Slice 29 of 37. CT slice.

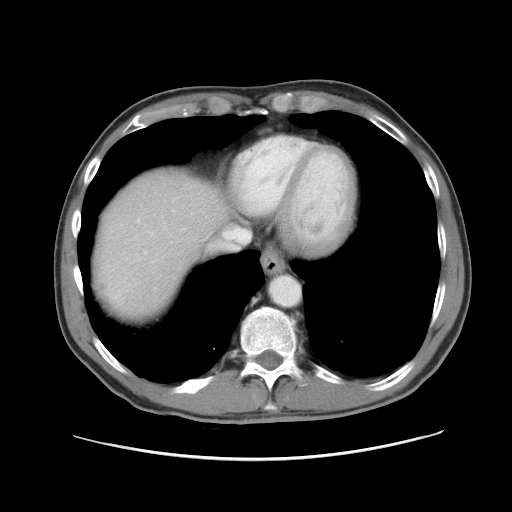
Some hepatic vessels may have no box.
<segmentation>
  <liver_tumor>[100,284,108,294]</liver_tumor>
  <hepatic_vessel>[137,219,139,221], [137,256,139,259]</hepatic_vessel>
</segmentation>